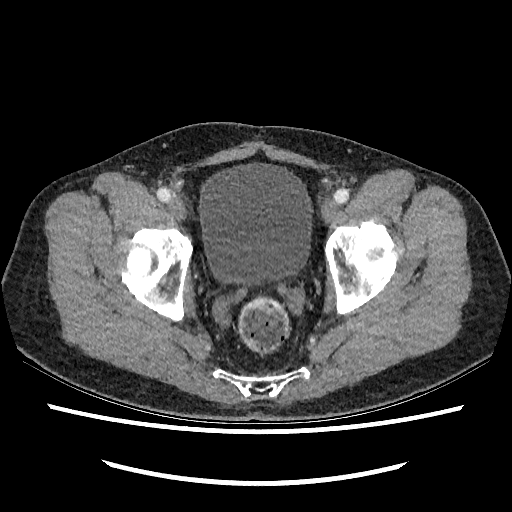

Computed tomography

The urinary bladder is at region(197, 162, 313, 292).